CT slice | Field of view 383 mm wide, 5.00 mm slice spacing | Slice 33/47 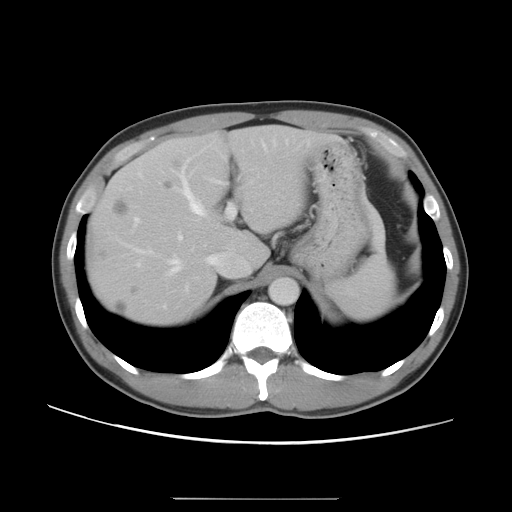

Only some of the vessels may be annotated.
Hepatic vessel: bounding box [x1=172, y1=159, x2=206, y2=215], [x1=207, y1=254, x2=216, y2=263], [x1=168, y1=256, x2=181, y2=273], [x1=263, y1=143, x2=266, y2=148], [x1=179, y1=232, x2=182, y2=239], [x1=134, y1=218, x2=139, y2=225], [x1=212, y1=179, x2=223, y2=184], [x1=127, y1=245, x2=152, y2=254].
Liver tumor: bounding box [x1=99, y1=250, x2=108, y2=257], [x1=116, y1=202, x2=129, y2=214], [x1=163, y1=180, x2=173, y2=190], [x1=129, y1=285, x2=140, y2=294], [x1=173, y1=161, x2=182, y2=169], [x1=112, y1=300, x2=127, y2=314].